Computed tomography | Slice index 132

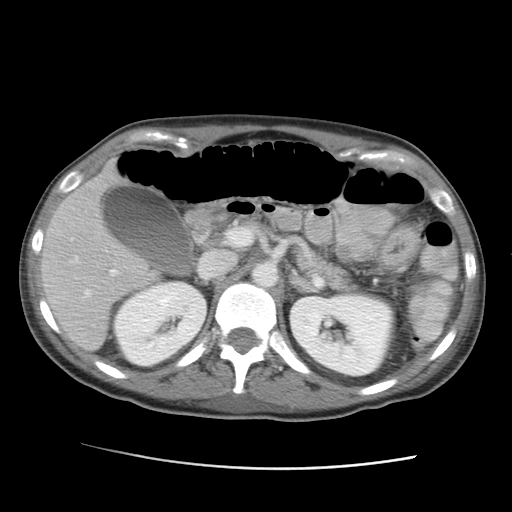
The liver is located at 41, 159, 156, 349. 2 kidney regions are bounded by 290, 294, 392, 375; 115, 282, 205, 365.